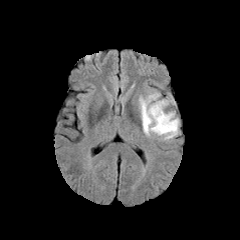
FLAIR MR image.
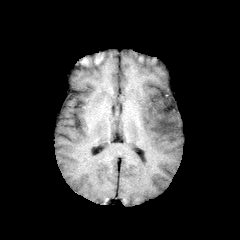
T1-weighted MR image of the same slice.
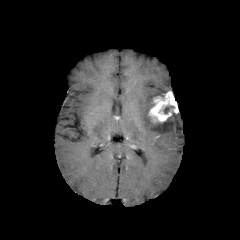
Post-contrast T1-weighted MRI.
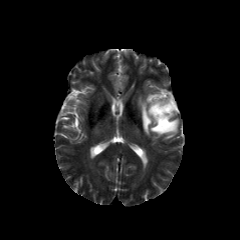
Same slice, T2-weighted MR.
Brain
The edema appears at rect(139, 92, 179, 140). The enhancing tumor lies within rect(147, 91, 178, 123).